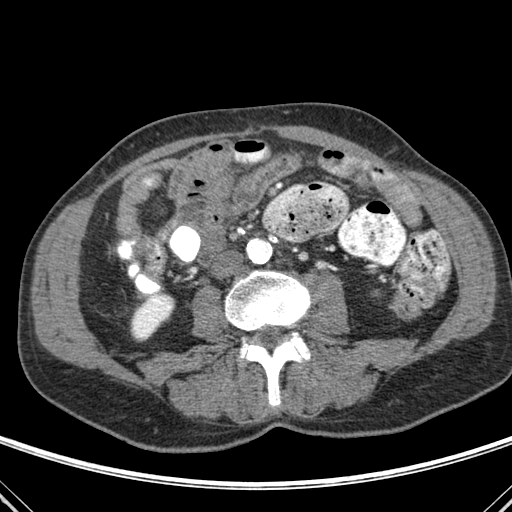 CT scan slice

Kidney: bbox=[132, 294, 172, 338].
Bone: bbox=[225, 271, 310, 330]; bbox=[239, 333, 310, 406].